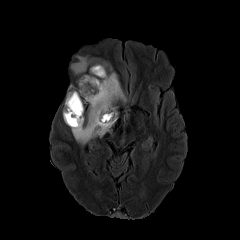
FLAIR magnetic resonance.
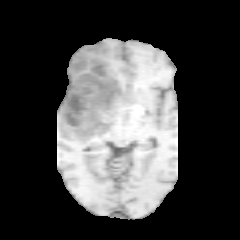
T1-weighted MRI.
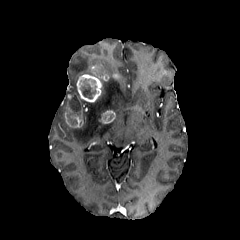
Post-contrast T1-weighted MR.
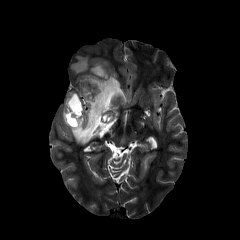
T2-weighted MR image of the same slice.
Brain; Image size 240x240
Findings:
- non-enhancing tumor core: <bbox>79, 78, 96, 99</bbox>, <bbox>68, 95, 81, 111</bbox>
- enhancing tumor: <bbox>99, 110, 116, 124</bbox>, <bbox>64, 93, 84, 127</bbox>, <bbox>77, 65, 108, 102</bbox>
- edema: <bbox>66, 84, 78, 97</bbox>, <bbox>70, 56, 127, 146</bbox>